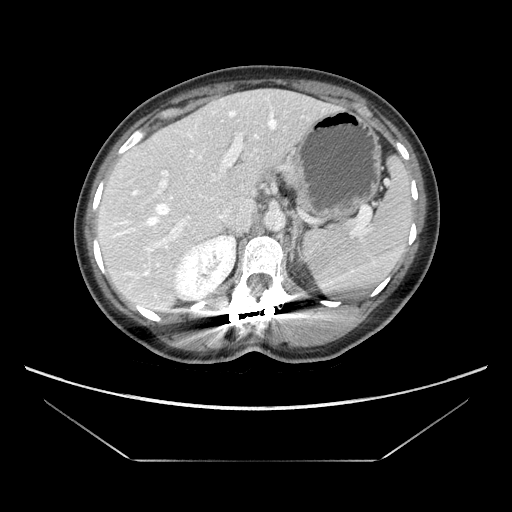 Image size 512x512 | CT image | Liver

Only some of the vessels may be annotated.
<segmentation>
  <hepatic_vessel>{"x1": 149, "y1": 218, "x2": 155, "y2": 223}, {"x1": 191, "y1": 150, "x2": 192, "y2": 153}, {"x1": 144, "y1": 215, "x2": 190, "y2": 253}, {"x1": 162, "y1": 171, "x2": 167, "y2": 176}, {"x1": 245, "y1": 200, "x2": 251, "y2": 210}, {"x1": 157, "y1": 205, "x2": 167, "y2": 213}, {"x1": 161, "y1": 180, "x2": 166, "y2": 186}, {"x1": 146, "y1": 264, "x2": 148, "y2": 266}, {"x1": 211, "y1": 133, "x2": 241, "y2": 180}, {"x1": 217, "y1": 208, "x2": 229, "y2": 220}</hepatic_vessel>
</segmentation>